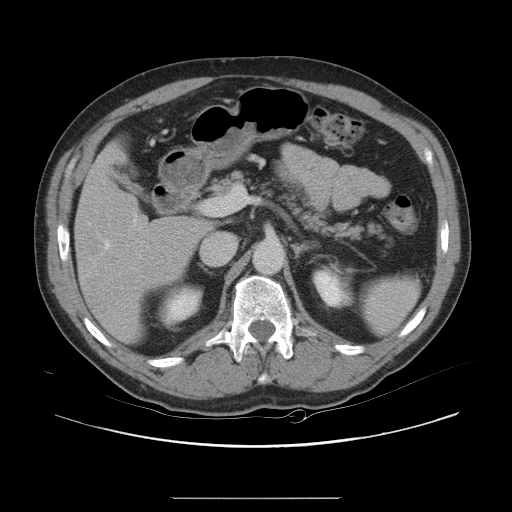 CT scan slice. 512x512.
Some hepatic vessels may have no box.
<segmentation>
  <hepatic_vessel>104,241,109,248</hepatic_vessel>
</segmentation>